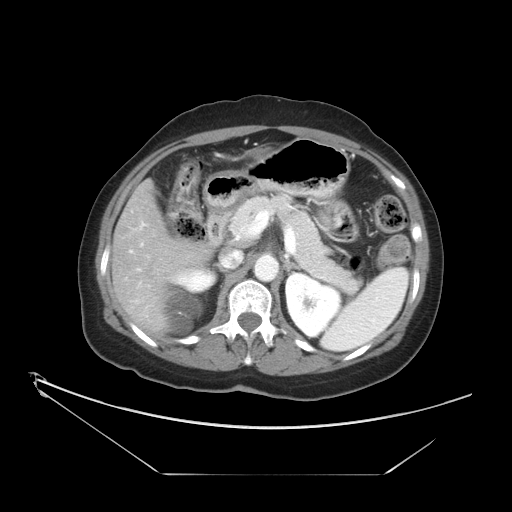 CT, Abdomen
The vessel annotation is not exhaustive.
3 hepatic vessel regions are located at (130,250,132,252), (141,243,142,245), (187,274,209,288).